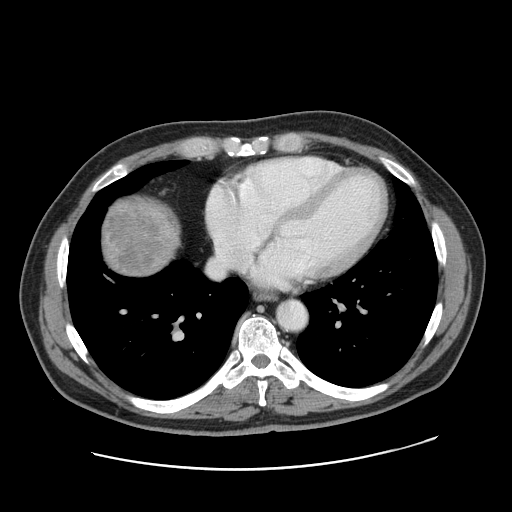

Computed tomography, Liver

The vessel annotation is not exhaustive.
The liver tumor is at (105, 200, 163, 274).